512x512 | Computed tomography | Slice index 445 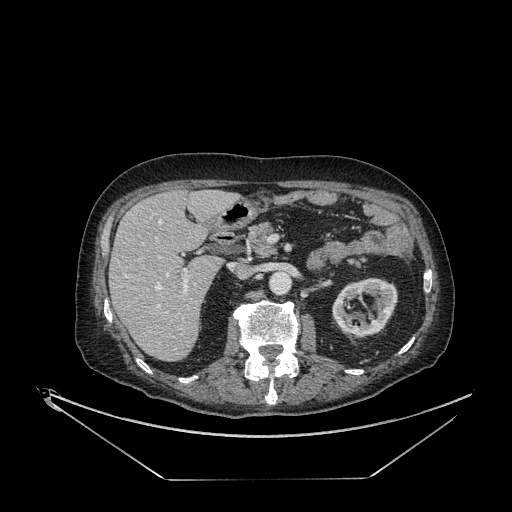

Kidney at 332 278 396 336.
Liver at 109 190 237 361.